Field of view 480 mm wide, 1.25 mm slice spacing, Lung, Slice 189/252, Computed tomography
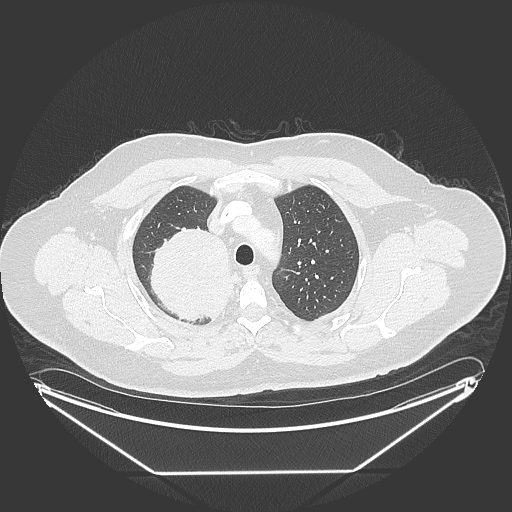 Lung tumor at bbox(149, 226, 232, 325).